CT slice, Abdomen 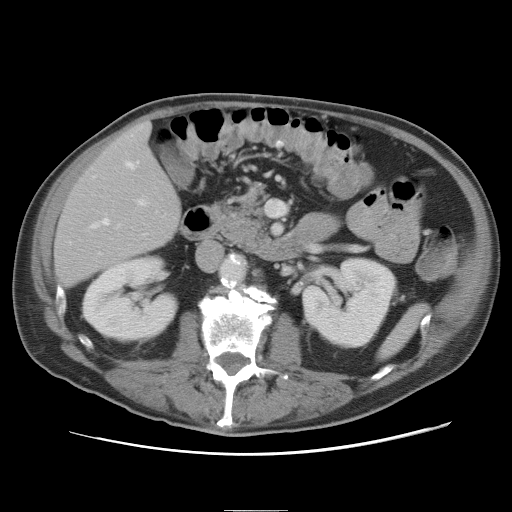
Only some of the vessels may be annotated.
Findings:
- hepatic vessel: region(127, 162, 138, 169); region(117, 225, 120, 227); region(145, 123, 150, 127); region(92, 219, 108, 227); region(140, 200, 146, 205)